Brain. Slice index 89.
FLAIR MRI.
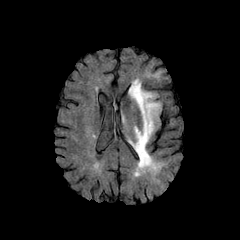
T1-weighted MRI.
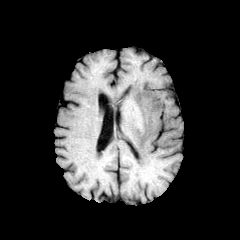
Post-contrast T1-weighted MR image.
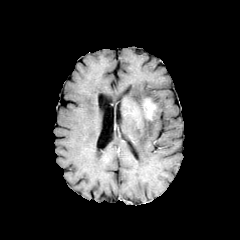
T2-weighted MR.
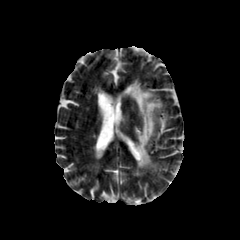
Enhancing tumor = box(143, 98, 158, 121).
Edema = box(127, 79, 161, 176).